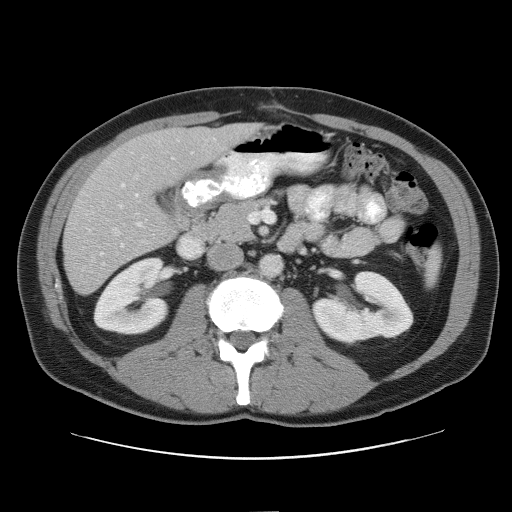 CT slice; Abdomen; 512x512 px
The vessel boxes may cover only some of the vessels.
Hepatic vessel — (136,223,143,226), (88,229,91,232), (112,228,120,235), (100,253,102,255), (120,244,123,246), (106,162,108,165), (191,152,192,153), (121,184,123,186), (135,194,139,201), (102,262,104,264), (142,169,143,171), (92,257,93,260), (134,175,137,179), (119,205,122,207).